CT scan slice. Image width 429 mm. Abdomen. 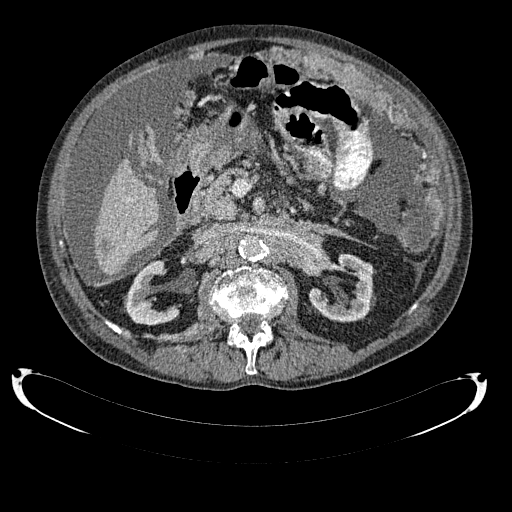 Kidney = (306, 251, 372, 321), (126, 261, 178, 324).
Focal liver lesion = (100, 241, 111, 252).
Liver = (94, 158, 158, 274).